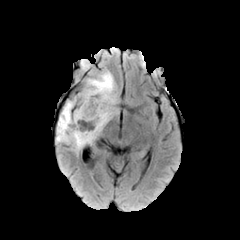
FLAIR magnetic resonance.
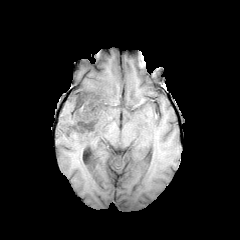
T1-weighted magnetic resonance.
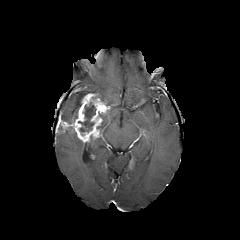
Post-contrast T1-weighted magnetic resonance.
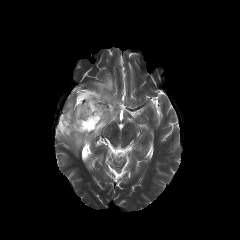
T2-weighted MR.
Image size 240x240
Edema: {"x1": 84, "y1": 72, "x2": 119, "y2": 105}, {"x1": 60, "y1": 96, "x2": 77, "y2": 123}, {"x1": 56, "y1": 132, "x2": 94, "y2": 150}, {"x1": 101, "y1": 107, "x2": 118, "y2": 130}.
Enhancing tumor: {"x1": 56, "y1": 93, "x2": 110, "y2": 143}.
Non-enhancing tumor core: {"x1": 79, "y1": 105, "x2": 94, "y2": 131}, {"x1": 76, "y1": 89, "x2": 107, "y2": 113}.